FLAIR MR image.
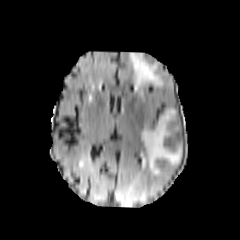
T1-weighted MR.
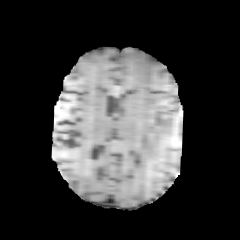
Post-contrast T1-weighted MR image.
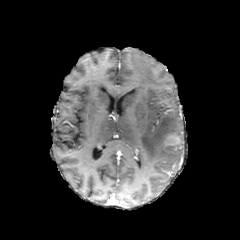
T2-weighted MR.
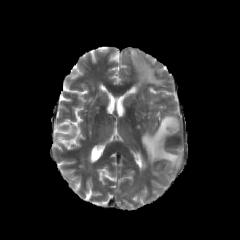
Head.
2 edema regions are located at 142 109 183 172, 129 52 164 97.